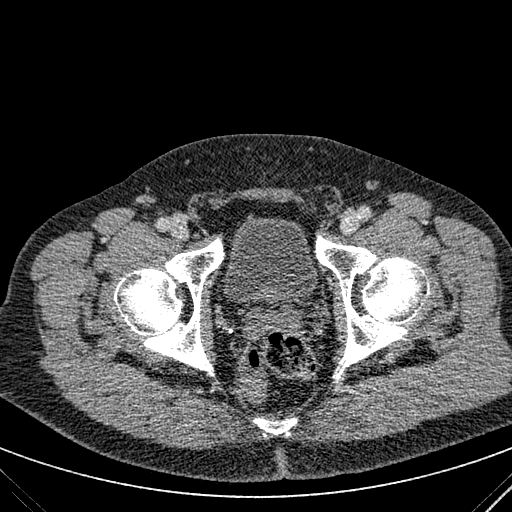
CT scan slice.

<segmentation>
  <urinary_bladder>left=219, top=213, right=319, bottom=310</urinary_bladder>
</segmentation>